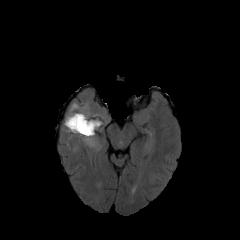
FLAIR MR.
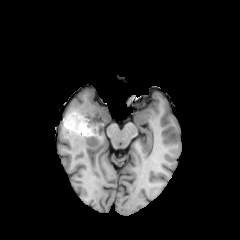
T1-weighted magnetic resonance of the same slice.
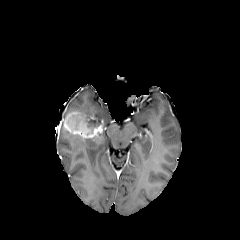
Post-contrast T1-weighted MRI.
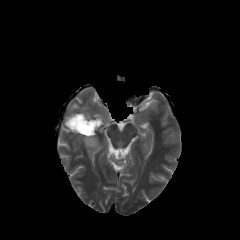
Same slice, T2-weighted MR.
Head.
• enhancing tumor: (x1=60, y1=114, x2=101, y2=139)
• non-enhancing tumor core: (x1=87, y1=118, x2=101, y2=128)
• edema: (x1=65, y1=98, x2=107, y2=124), (x1=62, y1=131, x2=102, y2=151)